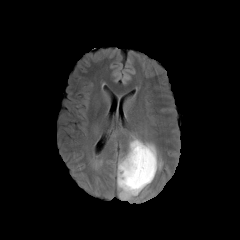
FLAIR MR.
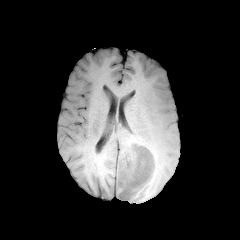
Same slice, T1-weighted MR image.
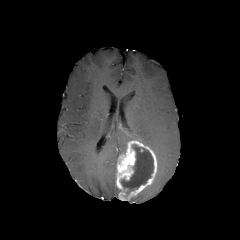
Post-contrast T1-weighted MRI.
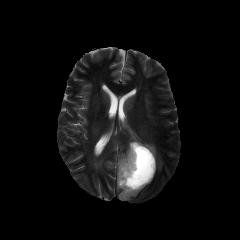
T2-weighted MR image.
Brain.
Annotated regions:
* edema: box(129, 133, 163, 170)
* non-enhancing tumor core: box(121, 145, 153, 188)
* enhancing tumor: box(116, 140, 156, 200)